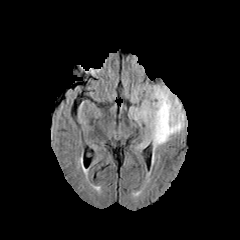
FLAIR MRI.
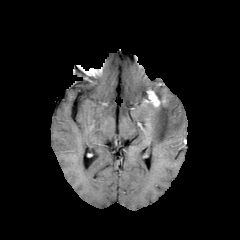
T1-weighted magnetic resonance of the same slice.
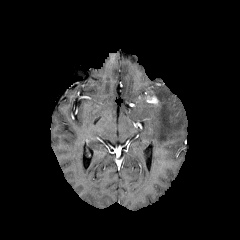
Same slice, post-contrast T1-weighted MR.
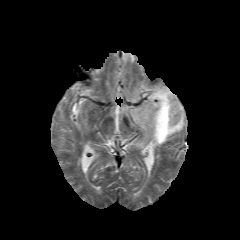
T2-weighted magnetic resonance.
Brain
Segmented structures:
- edema: l=130, t=85, r=185, b=152
- enhancing tumor: l=146, t=90, r=160, b=108